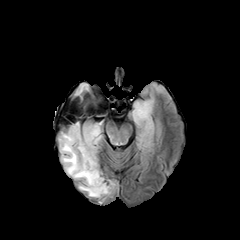
FLAIR magnetic resonance.
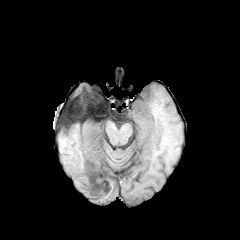
Same slice, T1-weighted magnetic resonance.
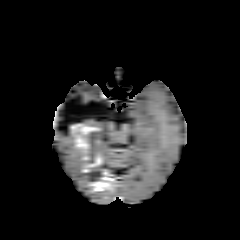
Post-contrast T1-weighted magnetic resonance.
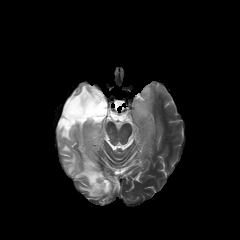
Same slice, T2-weighted MR image.
Enhancing tumor — <bbox>78, 129, 87, 157</bbox>, <bbox>90, 174, 114, 191</bbox>.
Non-enhancing tumor core — <bbox>74, 123, 100, 171</bbox>, <bbox>76, 94, 95, 119</bbox>, <bbox>61, 117, 79, 133</bbox>.
Edema — <bbox>57, 126, 117, 198</bbox>, <bbox>72, 84, 93, 98</bbox>, <bbox>86, 118, 103, 149</bbox>, <bbox>132, 100, 151, 123</bbox>.